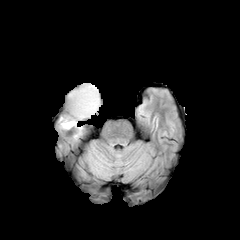
FLAIR MRI.
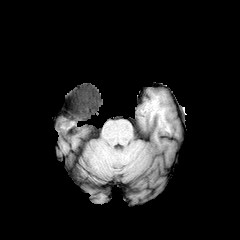
Same slice, T1-weighted MR.
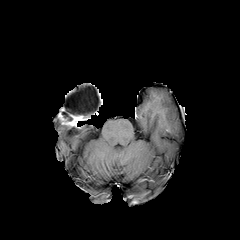
Post-contrast T1-weighted MR.
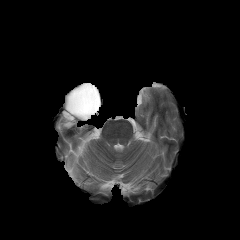
T2-weighted MRI.
Image size 240x240
* enhancing tumor: [x1=61, y1=114, x2=90, y2=126]
* non-enhancing tumor core: [x1=62, y1=83, x2=100, y2=120]